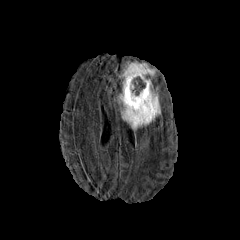
FLAIR MR.
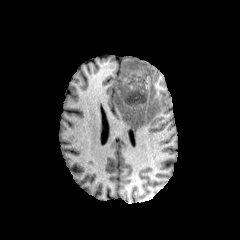
T1-weighted MRI.
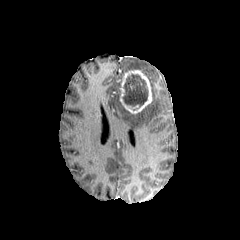
Post-contrast T1-weighted MR image of the same slice.
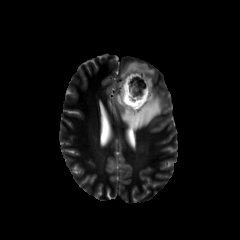
T2-weighted MR.
Head.
{"non-enhancing_tumor_core": ["[123, 74, 148, 107]"], "enhancing_tumor": ["[119, 69, 153, 113]"], "edema": ["[120, 91, 161, 131]", "[122, 62, 155, 76]"]}